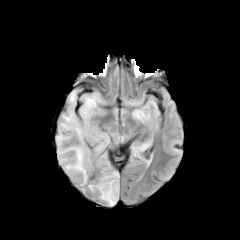
FLAIR MRI.
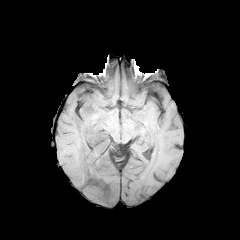
T1-weighted MRI.
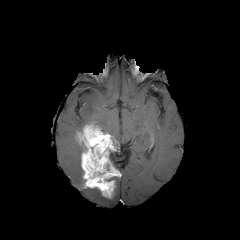
Same slice, post-contrast T1-weighted MR.
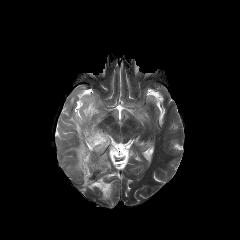
Same slice, T2-weighted magnetic resonance.
Head | 240x240 px
The enhancing tumor is located at [x1=77, y1=125, x2=119, y2=197]. 3 non-enhancing tumor core regions are bounded by [x1=106, y1=158, x2=117, y2=171], [x1=76, y1=132, x2=85, y2=167], [x1=92, y1=152, x2=102, y2=161]. 3 edema regions are located at [x1=131, y1=109, x2=144, y2=119], [x1=85, y1=177, x2=119, y2=204], [x1=56, y1=91, x2=102, y2=175].